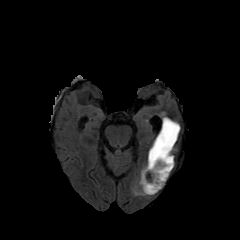
FLAIR MR image.
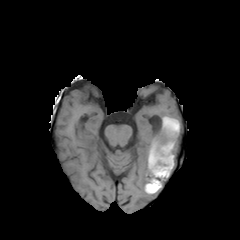
T1-weighted MR image.
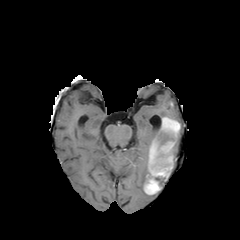
Post-contrast T1-weighted MR of the same slice.
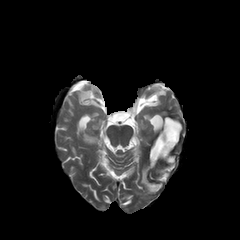
T2-weighted MR image.
Brain; Image size 240x240
Non-enhancing tumor core — x1=148, y1=146, x2=174, y2=185; x1=150, y1=126, x2=178, y2=148.
Edema — x1=137, y1=164, x2=150, y2=193.
Enhancing tumor — x1=150, y1=142, x2=173, y2=165; x1=150, y1=170, x2=165, y2=176; x1=145, y1=178, x2=159, y2=193; x1=162, y1=118, x2=179, y2=135.